FLAIR MRI.
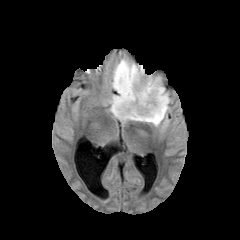
T1-weighted MRI.
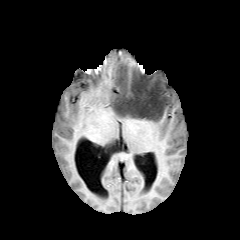
Post-contrast T1-weighted MR.
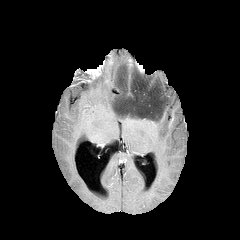
T2-weighted MRI.
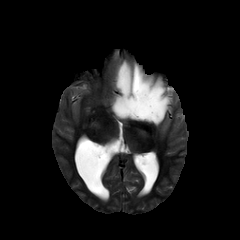
Brain. 240x240 px.
The enhancing tumor is bounded by (128, 72, 132, 97). The edema is bounded by (108, 57, 172, 128). The non-enhancing tumor core lies within (113, 64, 168, 121).